FLAIR MRI.
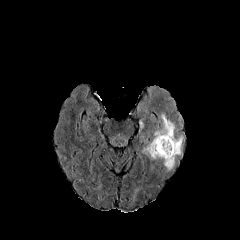
T1-weighted MR image.
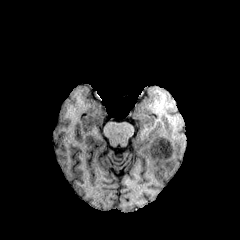
Post-contrast T1-weighted MR image.
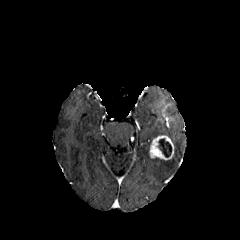
T2-weighted MR.
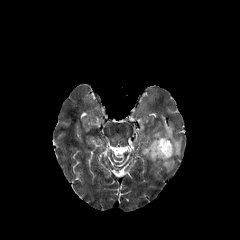
Image size 240x240, Head
Edema: bounding box (left=153, top=114, right=184, bottom=171), (left=142, top=142, right=151, bottom=156).
Non-enhancing tumor core: bounding box (left=159, top=138, right=171, bottom=157).
Enhancing tumor: bounding box (left=148, top=135, right=174, bottom=160).